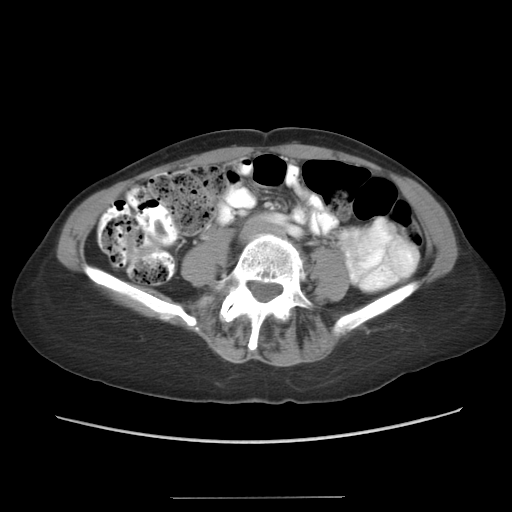

CT slice
Annotated regions:
• colon tumor: 126:230:160:261